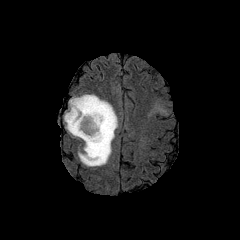
FLAIR MR.
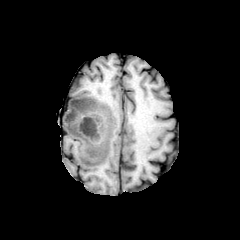
Same slice, T1-weighted MR image.
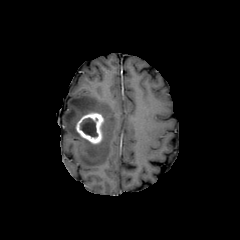
Post-contrast T1-weighted magnetic resonance.
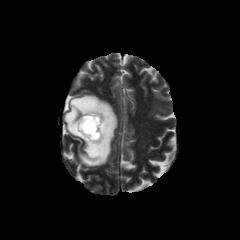
Same slice, T2-weighted MRI.
The edema is located at <bbox>62, 94, 117, 167</bbox>. The non-enhancing tumor core lies within <bbox>81, 118, 97, 136</bbox>. The enhancing tumor is located at <bbox>75, 112, 104, 143</bbox>.